MR. 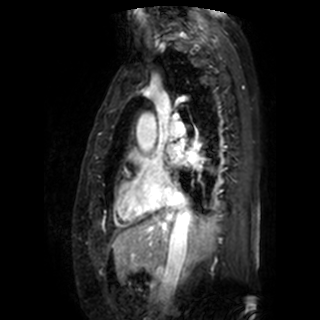

Left atrium — 169,145,181,163; 187,151,199,163.